T2-weighted MR.
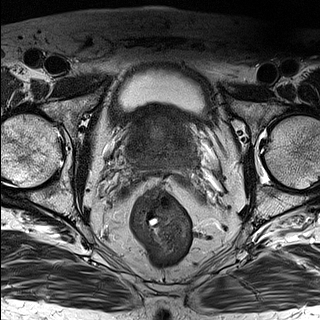
ADC MR image.
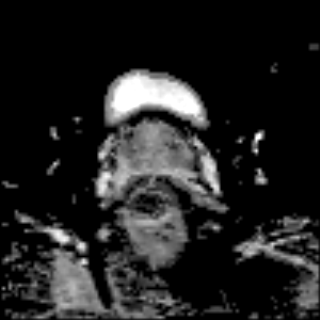
320x320 px, Prostate
{"prostate_transition_zone": ["x1=128, y1=122, x2=194, y2=167"]}